MRI slice; Hippocampus

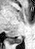
Posterior hippocampus at [x1=6, y1=36, x2=22, y2=44].